512x512; Slice index 227; Field of view 496x496 mm; CT slice 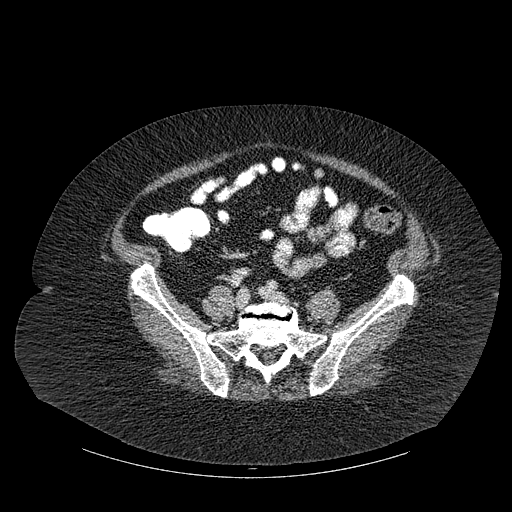
2 bone regions are located at box(131, 263, 326, 396); box(309, 275, 413, 395).